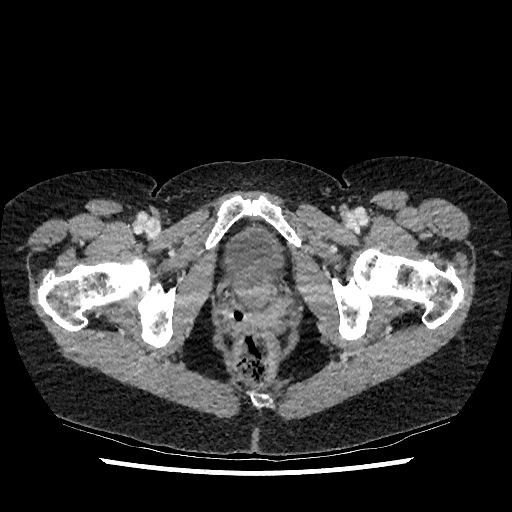 512x512 px, CT scan slice
- urinary bladder: 219:218:289:289